FLAIR magnetic resonance.
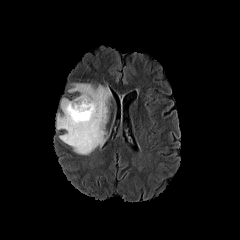
T1-weighted MR.
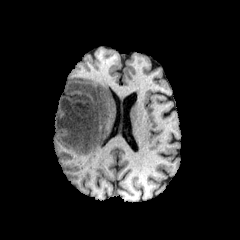
Post-contrast T1-weighted MR image.
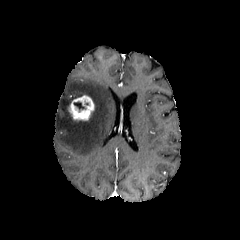
T2-weighted MR.
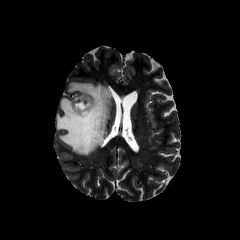
Head. 240x240.
Edema: (55, 83, 111, 155).
Non-enhancing tumor core: (73, 102, 85, 109).
Enhancing tumor: (68, 95, 94, 122).